512x512 px | Abdomen | CT
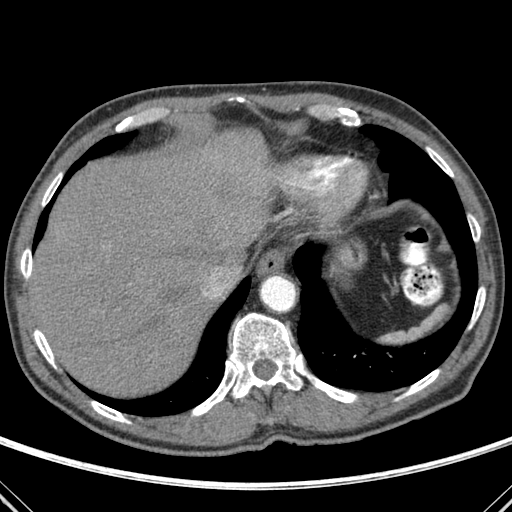

3 lung regions are located at (293, 125, 476, 391), (36, 131, 136, 243), (75, 277, 250, 416). 9 bone regions are bounded by (20, 249, 32, 278), (34, 330, 55, 367), (192, 313, 357, 415), (427, 147, 453, 176), (42, 173, 62, 206), (469, 287, 485, 327), (469, 215, 480, 241), (403, 369, 439, 396), (91, 401, 130, 423). The liver is at (31, 128, 270, 397).